Field of view 240 mm wide, 1.00 mm slice spacing
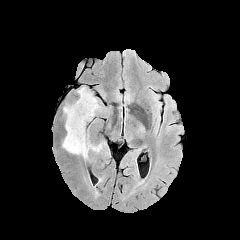
FLAIR MRI.
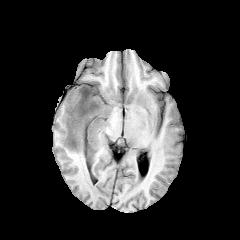
T1-weighted MRI of the same slice.
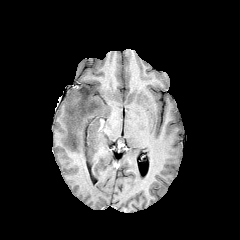
Post-contrast T1-weighted MR image of the same slice.
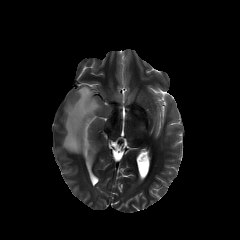
T2-weighted magnetic resonance.
{"edema": ["[x1=61, y1=86, x2=106, y2=159]"], "non-enhancing_tumor_core": ["[x1=78, y1=90, x2=89, y2=115]"]}